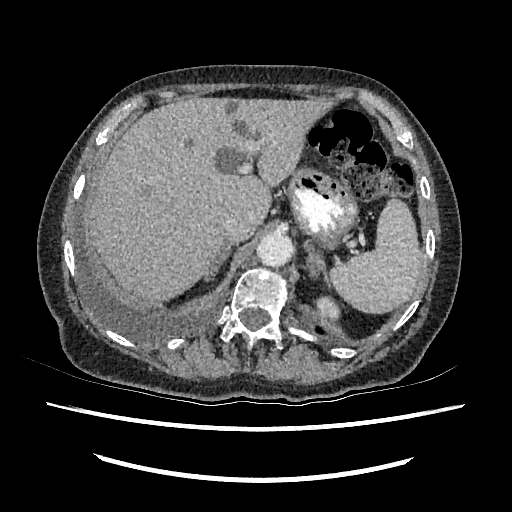

CT scan slice, Image size 512x512

The liver is located at [92,98,329,299]. The kidney is at [315,298,337,317]. 3 liver lesion regions appear at [216,148,247,172], [227,103,236,111], [233,122,245,134].